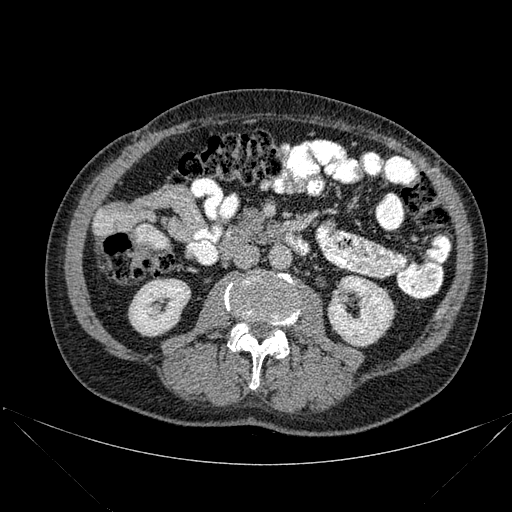 512x512; CT slice; Abdomen
The bone lies within [224,274,298,389]. 2 kidney regions are located at [129,279,190,335], [328,276,393,345].